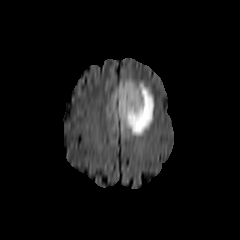
FLAIR MR image.
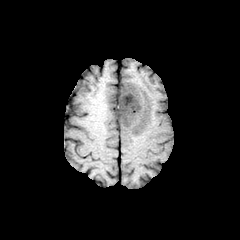
T1-weighted magnetic resonance of the same slice.
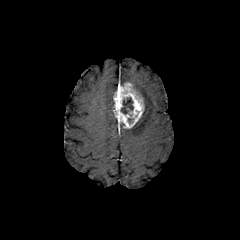
Post-contrast T1-weighted MR image.
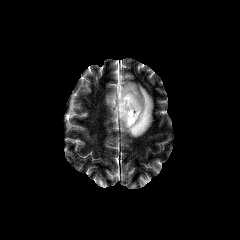
T2-weighted magnetic resonance.
240x240. Brain.
* edema: (x1=107, y1=89, x2=116, y2=107), (x1=120, y1=75, x2=153, y2=136)
* non-enhancing tumor core: (x1=121, y1=97, x2=133, y2=113)
* enhancing tumor: (x1=113, y1=81, x2=144, y2=128)